Slice 18 of 37. Medial temporal lobe. Image size 36x53. MR image. 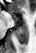
The posterior hippocampus is located at <bbox>15, 24, 28, 44</bbox>. 2 anterior hippocampus regions are bounded by <bbox>10, 13, 17, 20</bbox>, <bbox>23, 22, 25, 23</bbox>.